Computed tomography, Slice index 47, 512x512
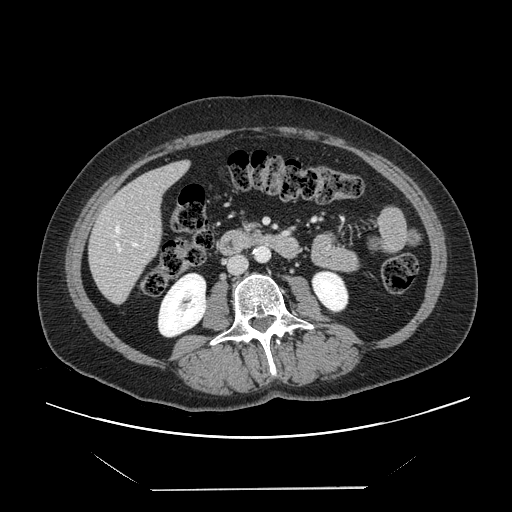

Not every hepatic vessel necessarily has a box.
<segmentation>
  <hepatic_vessel>box=[112, 222, 121, 252]; box=[131, 241, 143, 246]</hepatic_vessel>
</segmentation>